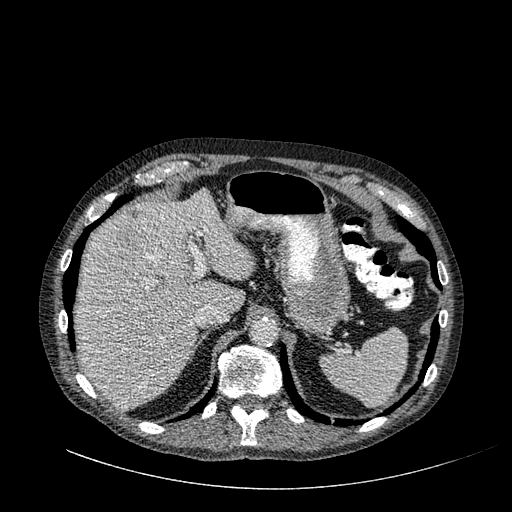 CT. Image size 512x512.

Segmented structures:
* liver: x1=76 y1=188 x2=253 y2=410
* focal liver lesion: x1=117 y1=227 x2=140 y2=248